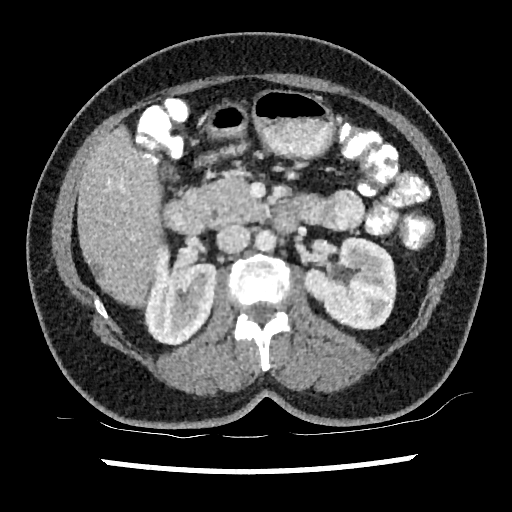

CT slice | Abdomen
{"liver": ["left=78, top=127, right=161, bottom=303"], "liver_lesion": ["left=91, top=265, right=103, bottom=278", "left=160, top=164, right=172, bottom=179"], "kidney": ["left=146, top=248, right=215, bottom=344", "left=306, top=238, right=395, bottom=328"]}